Field of view 240 mm wide, 1.00 mm slice spacing. Brain.
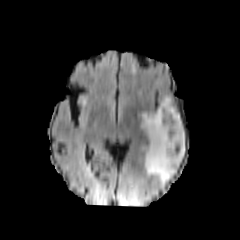
FLAIR MR.
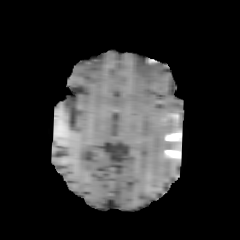
T1-weighted magnetic resonance.
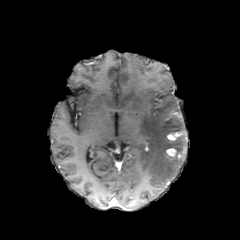
Same slice, post-contrast T1-weighted MRI.
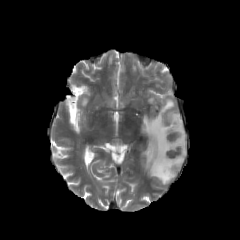
T2-weighted magnetic resonance of the same slice.
Edema = x1=140 y1=95 x2=186 y2=188.
Enhancing tumor = x1=167 y1=131 x2=180 y2=140, x1=167 y1=148 x2=176 y2=156.
Non-enhancing tumor core = x1=166 y1=148 x2=181 y2=157.